FLAIR magnetic resonance.
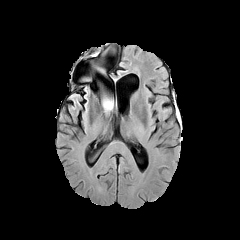
T1-weighted magnetic resonance.
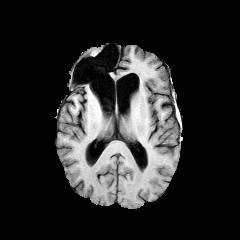
Post-contrast T1-weighted MRI.
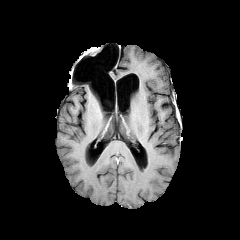
T2-weighted magnetic resonance.
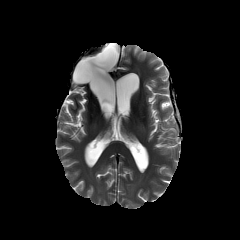
Brain.
Edema = rect(102, 91, 114, 113).